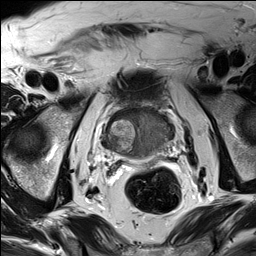
T2-weighted MR.
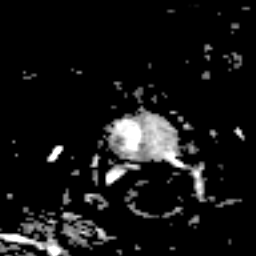
ADC MR image.
Prostate — 107,111,171,164.